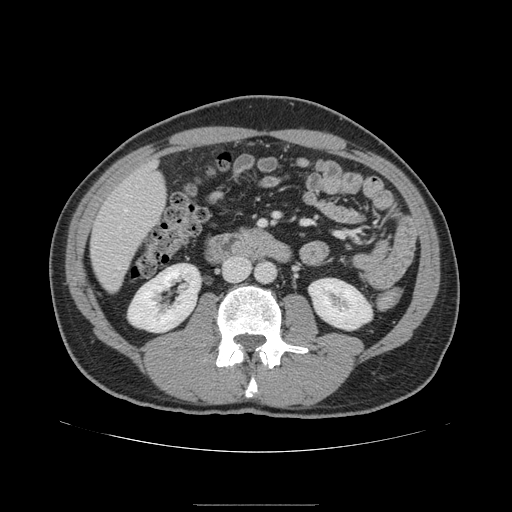 CT slice, Abdomen

pancreas:
  - [244,228,271,240]